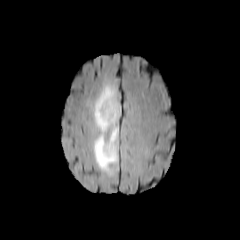
FLAIR magnetic resonance.
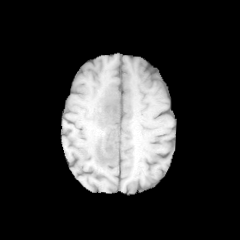
T1-weighted magnetic resonance of the same slice.
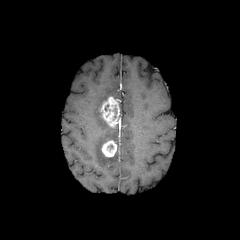
Post-contrast T1-weighted MRI.
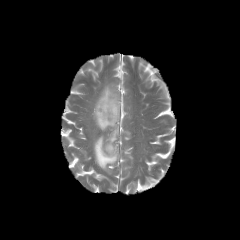
T2-weighted magnetic resonance of the same slice.
Head
<segmentation>
  <enhancing_tumor>(x1=102, y1=141, x2=117, y2=157), (x1=101, y1=96, x2=120, y2=127)</enhancing_tumor>
  <edema>(x1=94, y1=83, x2=120, y2=169)</edema>
</segmentation>